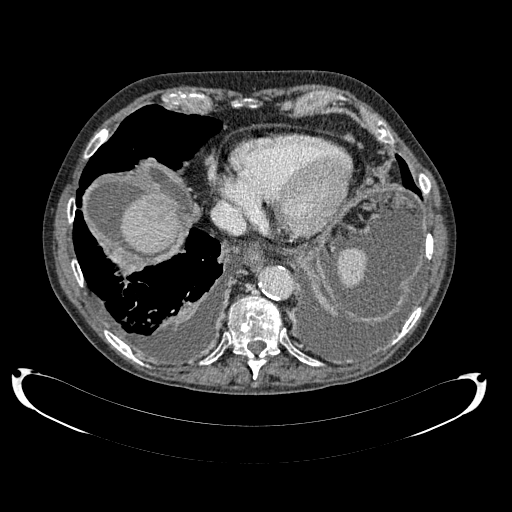
CT scan slice.
liver lesion: <bbox>144, 209, 163, 220</bbox> | liver: <bbox>123, 194, 178, 253</bbox>